240x240 px
FLAIR MRI.
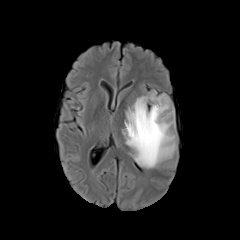
T1-weighted MRI.
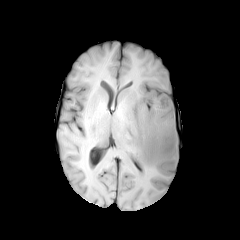
Post-contrast T1-weighted magnetic resonance.
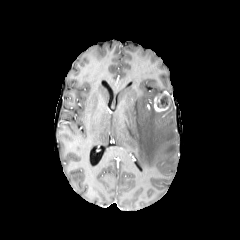
T2-weighted MR image.
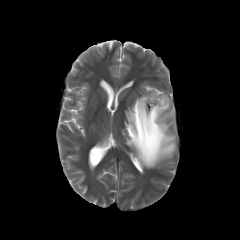
Non-enhancing tumor core: bounding box [x1=151, y1=92, x2=171, y2=112].
Edema: bounding box [x1=121, y1=89, x2=178, y2=170].
Enhancing tumor: bounding box [x1=154, y1=97, x2=167, y2=111].